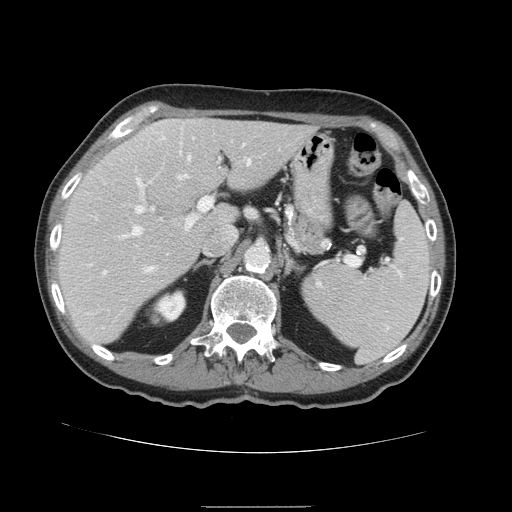
CT scan slice; 512x512 px
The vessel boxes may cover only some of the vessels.
hepatic vessel: (151, 206, 154, 209), (188, 156, 190, 159), (136, 206, 144, 212), (137, 178, 144, 188), (185, 215, 196, 228), (178, 174, 187, 177), (121, 226, 141, 237), (215, 212, 237, 246), (180, 151, 182, 153), (218, 157, 220, 160), (145, 267, 153, 271), (198, 197, 211, 211), (103, 271, 105, 273), (246, 157, 250, 163), (205, 249, 210, 254)